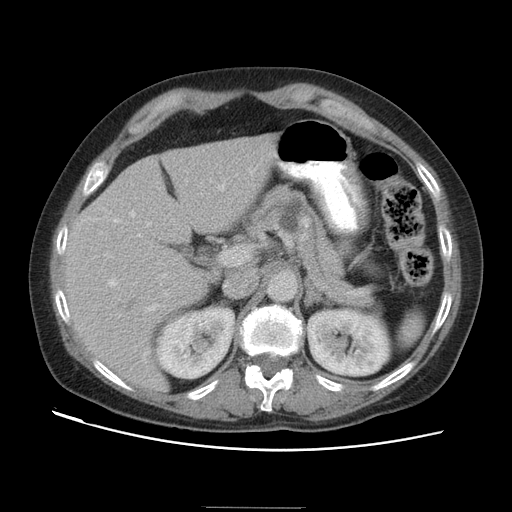 CT. 512x512. {"pancreatic_tumor": ["rect(276, 198, 305, 230)"], "pancreas": ["rect(238, 184, 372, 307)"]}